CT.

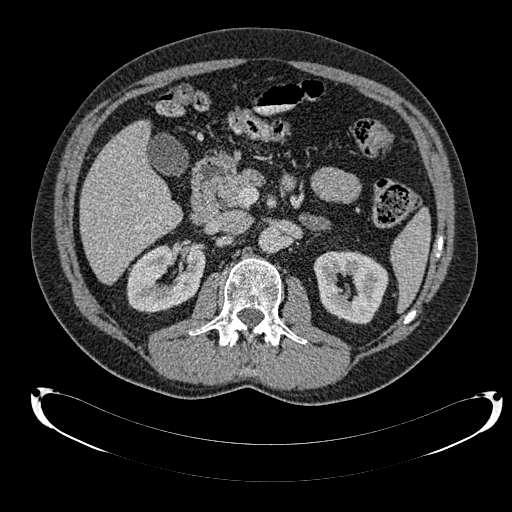
2 kidney regions appear at [127,246,204,311], [314,252,387,323]. The liver lies within [80,121,182,283].